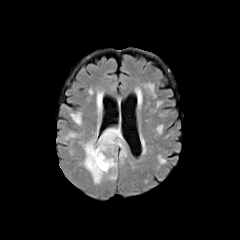
FLAIR MR.
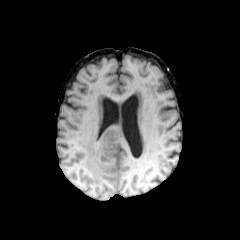
Same slice, T1-weighted MR image.
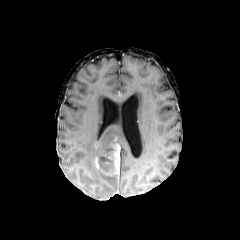
Post-contrast T1-weighted MR image.
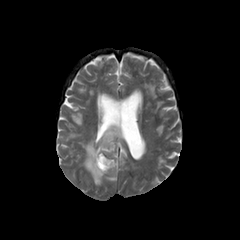
Same slice, T2-weighted MR.
Brain | 240x240
enhancing tumor: x1=93, y1=157, x2=99, y2=169; x1=102, y1=144, x2=120, y2=178 | non-enhancing tumor core: x1=96, y1=142, x2=120, y2=173 | edema: x1=79, y1=103, x2=127, y2=184; x1=65, y1=131, x2=78, y2=140